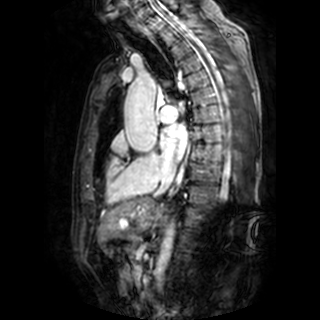 MRI slice, Heart
Segmented structures:
• left atrium: (160,124,186,161)